FLAIR MRI.
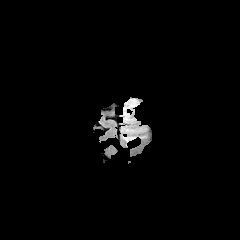
T1-weighted MRI.
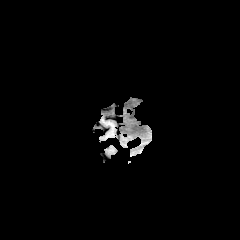
Post-contrast T1-weighted MR.
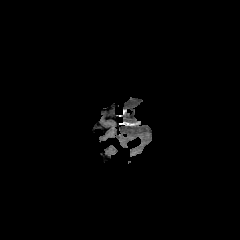
T2-weighted MR.
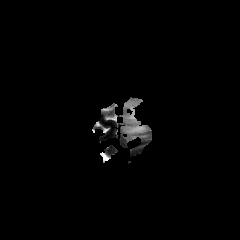
non-enhancing tumor core: (left=123, top=118, right=133, bottom=127) | edema: (left=124, top=100, right=137, bottom=111) | enhancing tumor: (left=126, top=120, right=139, bottom=137)